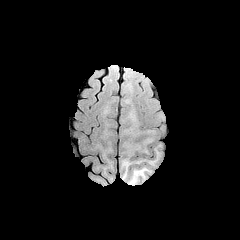
FLAIR magnetic resonance.
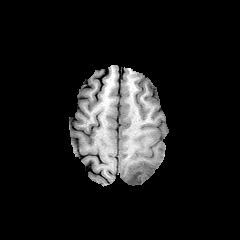
T1-weighted MR.
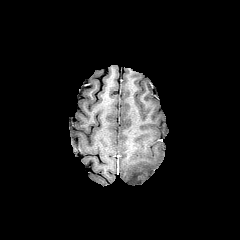
Post-contrast T1-weighted MRI of the same slice.
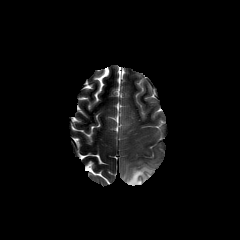
Same slice, T2-weighted magnetic resonance.
Findings:
• edema: region(122, 161, 151, 184)